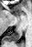

32x47. Magnetic resonance. Hippocampus.
posterior hippocampus: rect(7, 33, 22, 41)